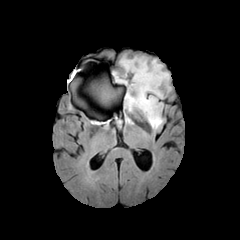
FLAIR magnetic resonance.
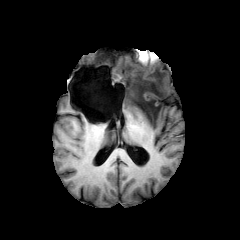
Same slice, T1-weighted MR image.
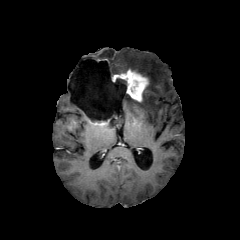
Same slice, post-contrast T1-weighted MR image.
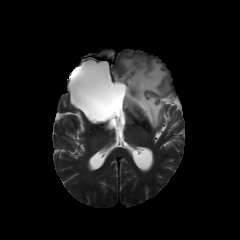
T2-weighted MR.
Brain.
The enhancing tumor is located at 114,69,148,101. 5 non-enhancing tumor core regions appear at 126,78,160,119; 116,78,126,90; 122,68,147,77; 92,118,108,125; 94,84,116,103. The edema is at 119,55,170,130.